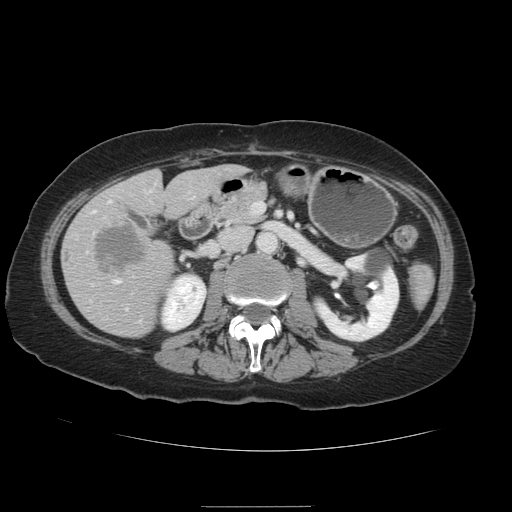
CT scan slice, Abdomen
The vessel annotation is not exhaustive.
Liver tumor: bounding box box=[96, 224, 145, 271].
Hepatic vessel: bounding box box=[108, 201, 109, 202]; box=[113, 280, 118, 283]; box=[91, 211, 93, 213].